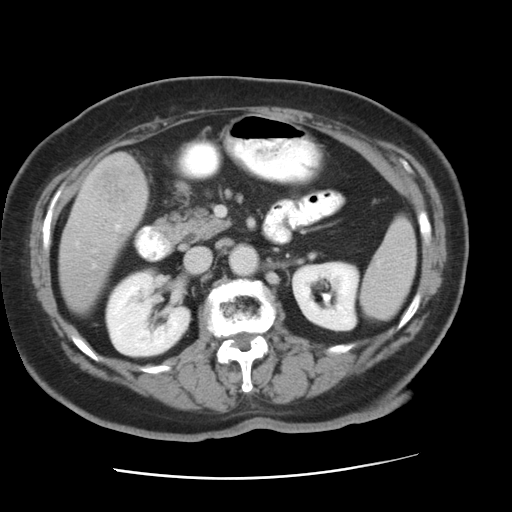 CT

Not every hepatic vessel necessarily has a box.
Liver tumor — <bbox>92, 160, 138, 208</bbox>.
Hepatic vessel — <bbox>115, 224, 119, 229</bbox>, <bbox>92, 264, 95, 266</bbox>.